Image size 512x512; Abdomen; Image width 386 mm; Slice index 111; Computed tomography 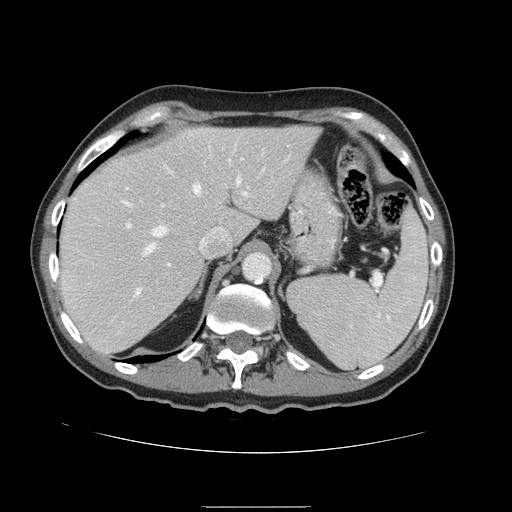 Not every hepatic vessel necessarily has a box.
Hepatic vessel at x1=125, y1=201, x2=129, y2=204; x1=127, y1=223, x2=130, y2=226; x1=199, y1=212, x2=231, y2=256; x1=168, y1=263, x2=170, y2=266; x1=243, y1=192, x2=247, y2=194; x1=237, y1=177, x2=240, y2=184; x1=194, y1=184, x2=200, y2=193; x1=152, y1=226, x2=166, y2=236; x1=145, y1=244, x2=154, y2=252; x1=229, y1=159, x2=230, y2=160; x1=136, y1=288, x2=141, y2=294.